Computed tomography; Slice index 42; 512x512

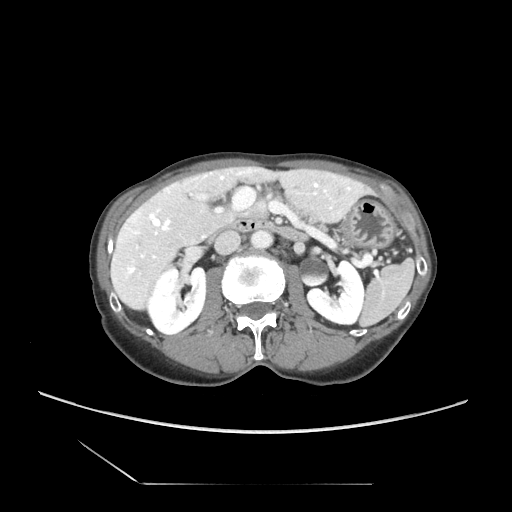

2 pancreas regions appear at [285, 198, 297, 210], [299, 211, 331, 233].